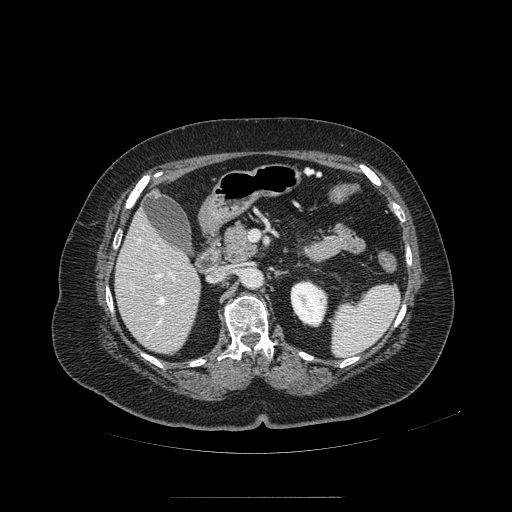

Abdomen; CT scan slice

Pancreas: bounding box bbox(223, 222, 259, 265).